MR image. Hippocampus. Slice 34 of 40. 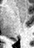
Segmented structures:
• posterior hippocampus: rect(13, 40, 17, 40)